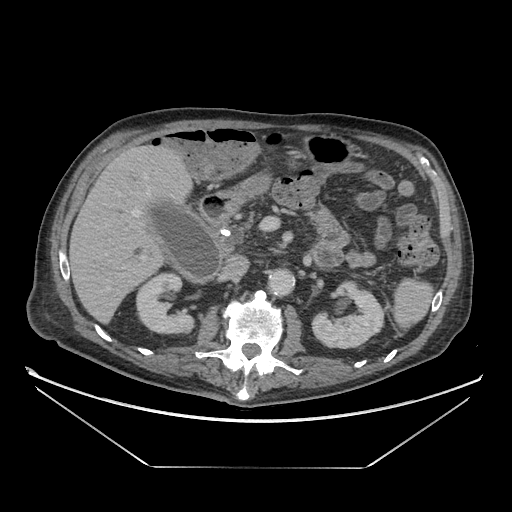

Computed tomography
The pancreas appears at box=[226, 220, 253, 244].